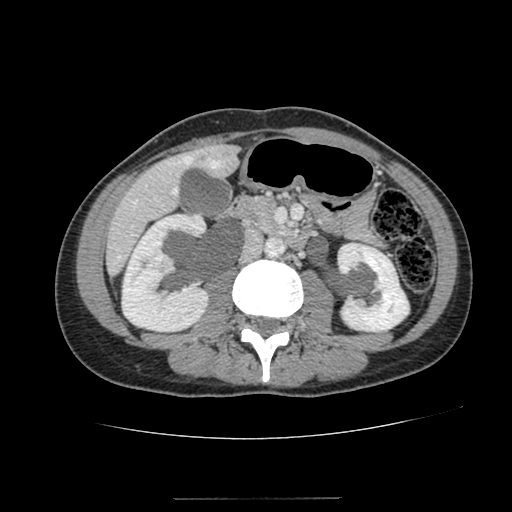
CT slice. Kidney: [x1=122, y1=214, x2=207, y2=331], [x1=338, y1=243, x2=408, y2=331].
Liver: [x1=107, y1=143, x2=239, y2=275].